Field of view 240 mm wide, 1.00 mm slice spacing. Brain. Slice 61/155.
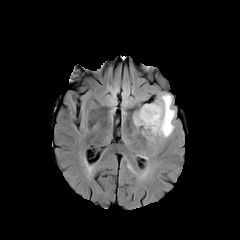
FLAIR MR.
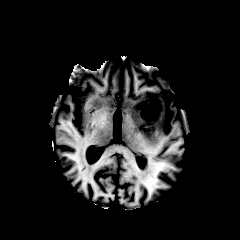
T1-weighted magnetic resonance.
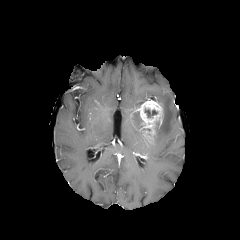
Post-contrast T1-weighted magnetic resonance.
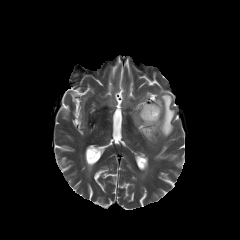
T2-weighted magnetic resonance.
edema:
  - (133,116,141,125)
  - (154,93,175,137)
enhancing_tumor:
  - (137,100,162,131)
non-enhancing_tumor_core:
  - (145,109,157,117)